FLAIR MR.
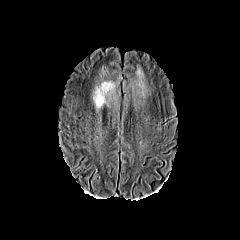
T1-weighted magnetic resonance.
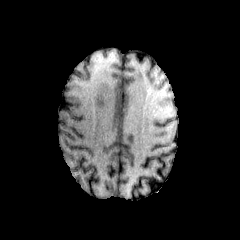
Post-contrast T1-weighted magnetic resonance.
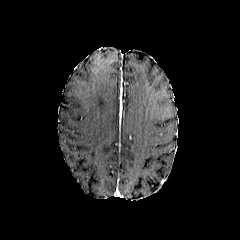
T2-weighted MR image.
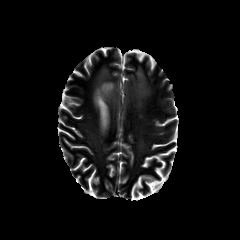
Head
edema:
  - (x1=136, y1=70, x2=142, y2=86)
  - (x1=93, y1=82, x2=111, y2=107)